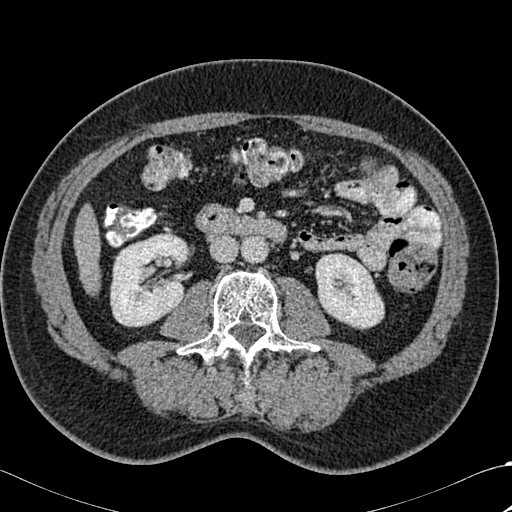

512x512 px; CT image
• liver: (left=75, top=214, right=100, bottom=291)
• bone: (left=239, top=381, right=250, bottom=402), (left=178, top=271, right=317, bottom=367)
• kidney: (left=316, top=254, right=383, bottom=327), (left=111, top=234, right=186, bottom=325)